512x512 px; CT; Slice 470 of 677
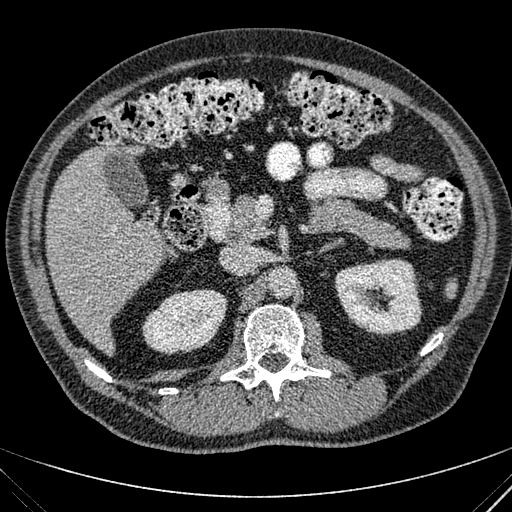
The liver lies within (left=45, top=146, right=166, bottom=354). 2 kidney regions are located at (left=336, top=260, right=421, bottom=333), (left=143, top=290, right=226, bottom=353).